FLAIR MRI.
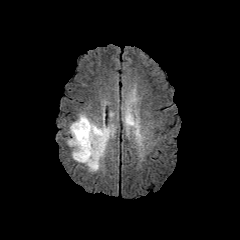
T1-weighted MRI.
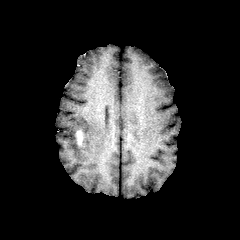
Post-contrast T1-weighted MR image.
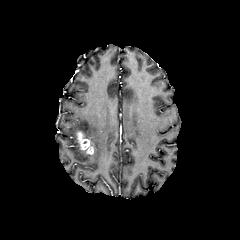
T2-weighted MR image.
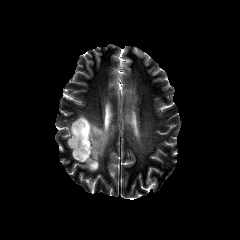
Head
<segmentation>
  <edema>rect(122, 102, 135, 127); rect(66, 114, 117, 171)</edema>
  <non-enhancing_tumor_core>rect(74, 135, 81, 151)</non-enhancing_tumor_core>
  <enhancing_tumor>rect(76, 132, 93, 154)</enhancing_tumor>
</segmentation>